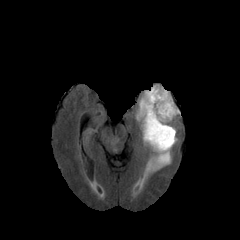
FLAIR MR.
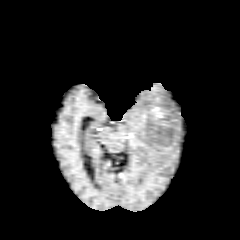
T1-weighted MRI.
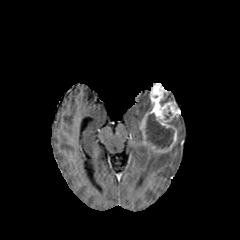
Same slice, post-contrast T1-weighted MR image.
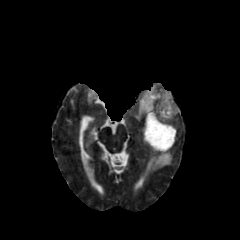
T2-weighted magnetic resonance.
Brain; 240x240 px
The enhancing tumor is located at <bbox>140, 83, 180, 153</bbox>. 2 edema regions appear at <bbox>136, 147, 171, 187</bbox>, <bbox>135, 90, 149, 122</bbox>. The non-enhancing tumor core is bounded by <bbox>146, 114, 173, 148</bbox>.